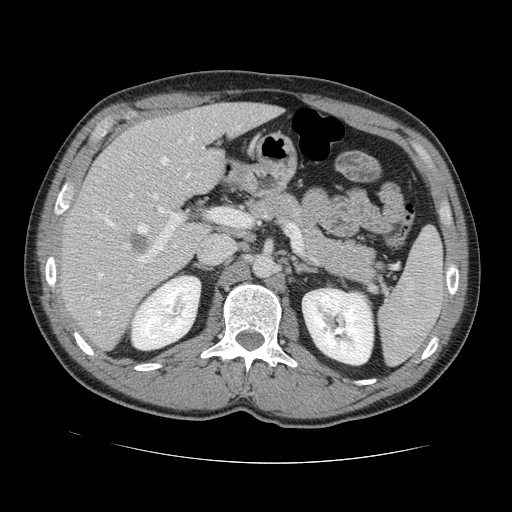
512x512 px; CT scan slice
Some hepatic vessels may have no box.
<segmentation partial="true">
  <hepatic_vessel shown="15" total="27">(188,135,193,141), (122,243,129,248), (161,157,167,163), (97,310,100,315), (186,173,189,177), (152,194,156,198), (98,274,101,278), (137,257,141,260), (126,275,130,280), (138,224,146,232), (129,296,135,299), (92,208,97,213), (101,208,113,226), (234,126,239,128), (127,193,132,197)</hepatic_vessel>
  <liver_tumor>(130,233,150,254)</liver_tumor>
</segmentation>